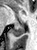

Medial temporal lobe, MRI slice
<segmentation>
  <posterior_hippocampus><bbox>11, 25, 24, 36</bbox></posterior_hippocampus>
</segmentation>